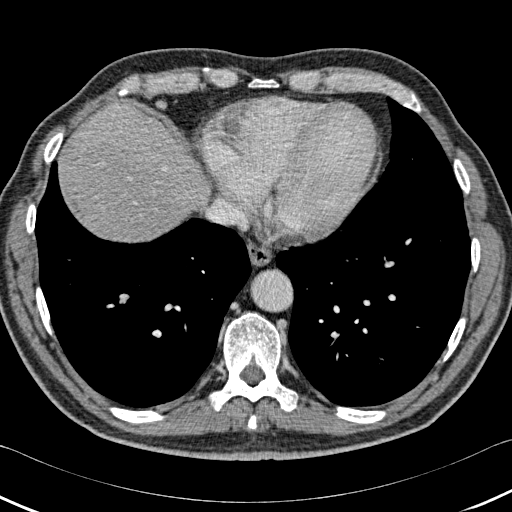 Computed tomography | Liver
lung:
  - (left=274, top=96, right=470, bottom=406)
  - (left=35, top=161, right=252, bottom=408)
liver:
  - (left=68, top=108, right=206, bottom=241)
bone:
  - (left=119, top=88, right=127, bottom=95)
  - (left=110, top=408, right=164, bottom=423)
  - (left=210, top=313, right=297, bottom=411)
  - (left=400, top=93, right=420, bottom=112)
  - (left=36, top=287, right=51, bottom=334)
  - (left=454, top=159, right=469, bottom=193)
  - (left=44, top=133, right=62, bottom=163)
  - (left=248, top=415, right=256, bottom=428)
  - (left=26, top=204, right=35, bottom=233)
  - (left=471, top=238, right=480, bottom=271)
  - (left=249, top=79, right=278, bottom=87)
  - (left=443, top=318, right=465, bottom=361)
  - (left=336, top=407, right=385, bottom=423)